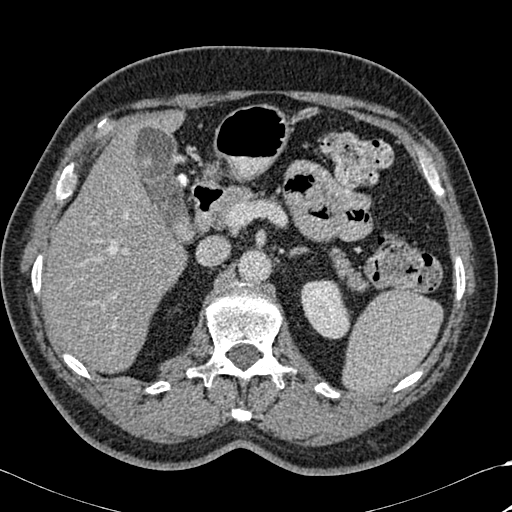 CT image
The kidney appears at x1=302, y1=281, x2=348, y2=337. 2 liver regions appear at x1=151, y1=111, x2=183, y2=134; x1=40, y1=124, x2=186, y2=372. 10 bone regions appear at x1=146, y1=381, x2=169, y2=393; x1=32, y1=256, x2=41, y2=292; x1=455, y1=258, x2=464, y2=298; x1=56, y1=165, x2=72, y2=199; x1=315, y1=383, x2=339, y2=397; x1=64, y1=354, x2=88, y2=377; x1=189, y1=283, x2=293, y2=386; x1=432, y1=179, x2=443, y2=195; x1=394, y1=371, x2=421, y2=390; x1=232, y1=409, x2=250, y2=420.